Image width 440 mm, CT slice, Slice 103/264
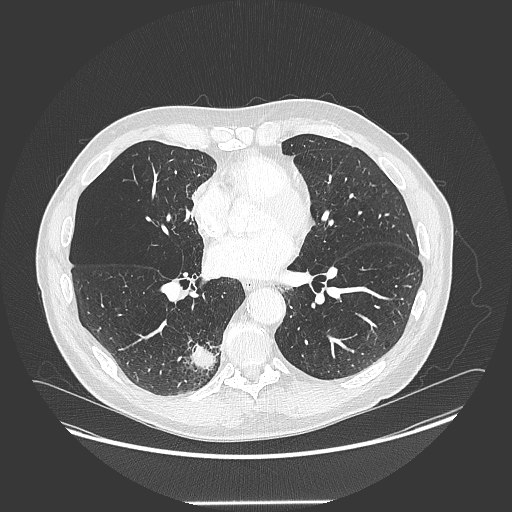
lung_tumor:
  - 192, 346, 215, 369